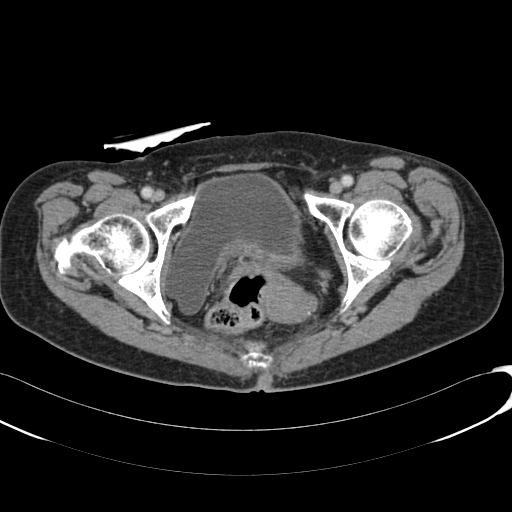
Lower abdomen, CT
The urinary bladder lies within <box>164,173,301,314</box>.